Abdomen. CT slice. Field of view 478x478 mm.
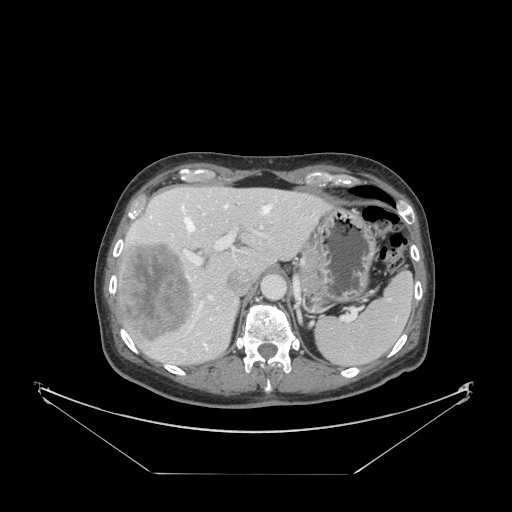 Spleen — region(315, 273, 413, 366).